Field of view 240 mm wide, 1.00 mm slice spacing | Brain | Slice 104/155
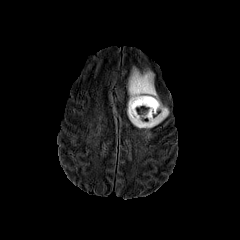
FLAIR MRI.
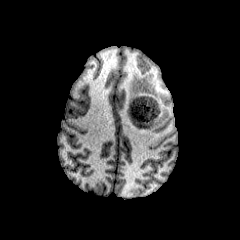
T1-weighted magnetic resonance of the same slice.
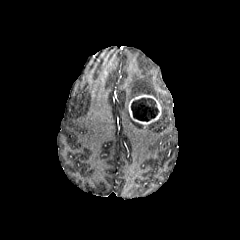
Post-contrast T1-weighted MR.
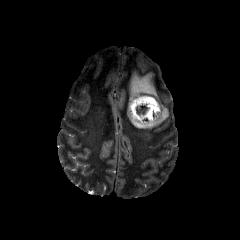
T2-weighted MRI of the same slice.
edema: [128,71,158,101], [127,102,168,129] | non-enhancing tumor core: [131,98,159,121] | enhancing tumor: [129,94,161,125]